240x240 px; Brain; Slice index 66
FLAIR MR image.
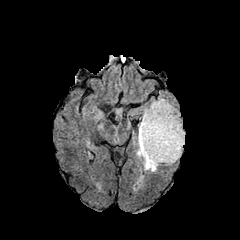
T1-weighted MR.
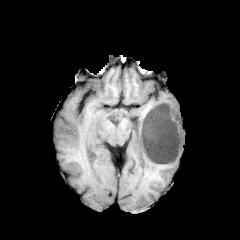
Post-contrast T1-weighted MR.
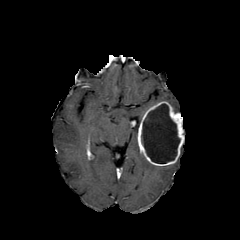
T2-weighted MR.
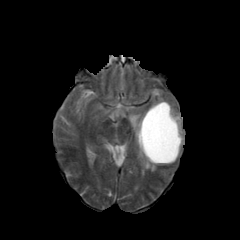
The enhancing tumor lies within [x1=136, y1=101, x2=184, y2=165]. The non-enhancing tumor core appears at [x1=142, y1=104, x2=179, y2=163]. The edema appears at [x1=136, y1=147, x2=158, y2=172].